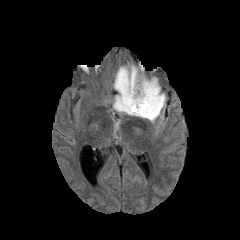
FLAIR magnetic resonance.
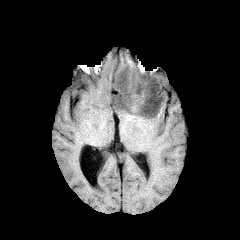
T1-weighted MR image.
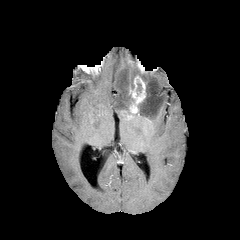
Same slice, post-contrast T1-weighted MR image.
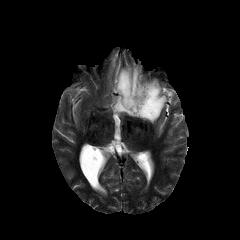
T2-weighted MRI.
Brain
The enhancing tumor lies within [129,76,146,115]. The edema is at [110,61,168,128]. 2 non-enhancing tumor core regions appear at [138,81,157,117], [116,77,133,115].